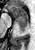 Magnetic resonance

The anterior hippocampus appears at 10 6 27 20. The posterior hippocampus is at 16 21 27 29.